Slice 105 of 155, Image width 240 mm
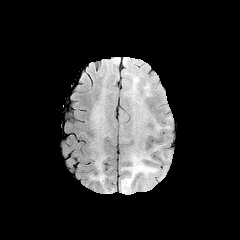
FLAIR MR image.
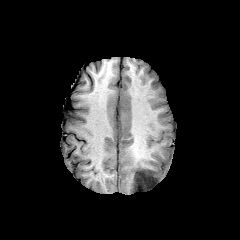
T1-weighted MR image.
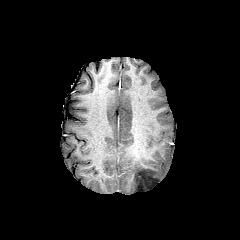
Post-contrast T1-weighted magnetic resonance of the same slice.
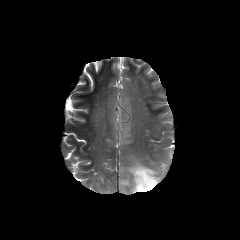
T2-weighted MR of the same slice.
Edema — 121:154:159:192.
Non-enhancing tumor core — 133:167:156:189.